Hippocampus, MRI slice

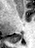
The posterior hippocampus appears at <bbox>13, 34, 22, 39</bbox>.